FLAIR MRI.
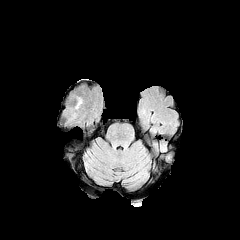
T1-weighted MRI.
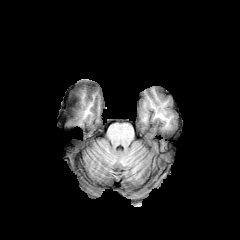
Post-contrast T1-weighted magnetic resonance.
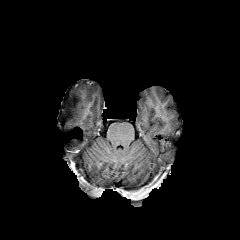
T2-weighted MR image.
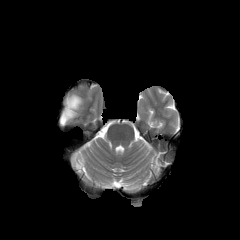
Head
<segmentation>
  <non-enhancing_tumor_core>rect(64, 105, 77, 117)</non-enhancing_tumor_core>
</segmentation>